CT

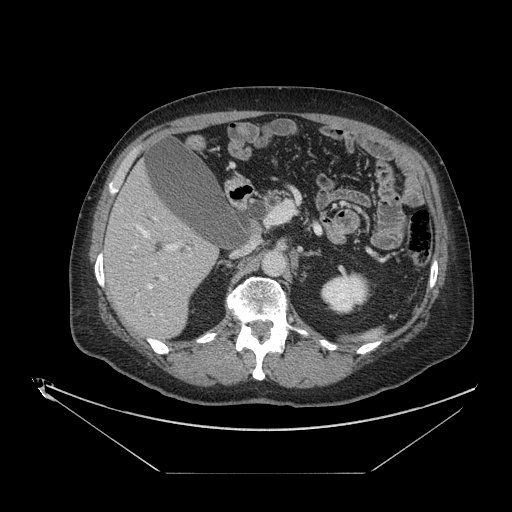
{
  "pancreas": [
    "left=265, top=189, right=285, bottom=208"
  ]
}